Pelvis | Field of view 200 mm wide, 3.60 mm slice spacing
T2-weighted MRI.
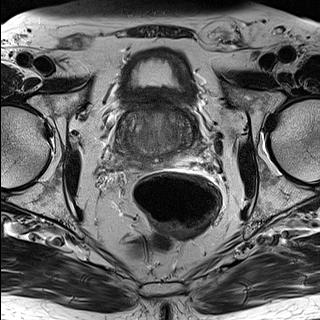
ADC MR.
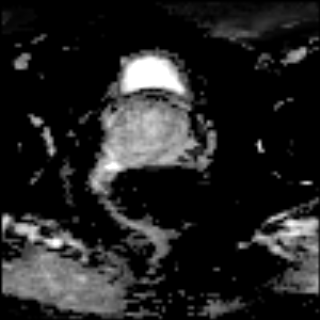
The prostate transition zone is at l=117, t=109, r=195, b=162. The prostate peripheral zone lies within l=117, t=137, r=197, b=167.